Slice index 648; Computed tomography; 512x512 px

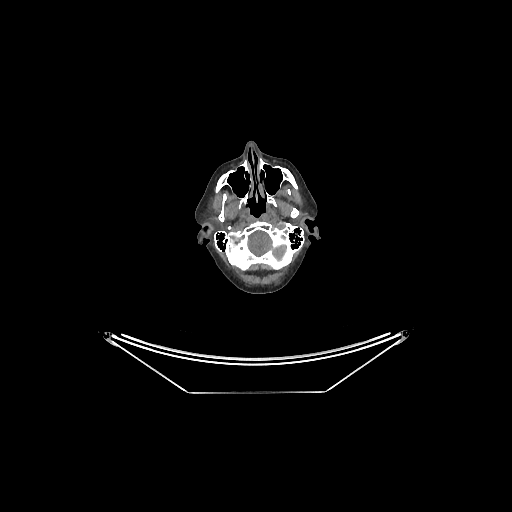

The brain lies within <box>247,229,286,261</box>.